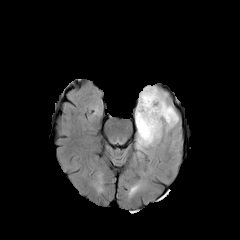
FLAIR MR.
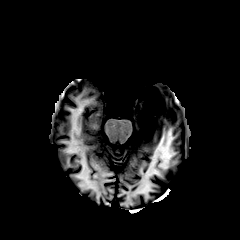
T1-weighted magnetic resonance.
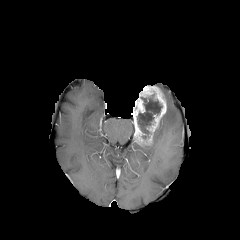
Post-contrast T1-weighted MR of the same slice.
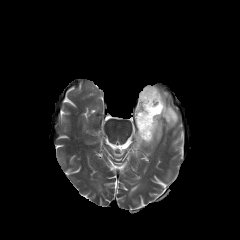
T2-weighted MR image.
240x240.
edema: l=162, t=92, r=178, b=130; l=135, t=142, r=149, b=149; l=151, t=119, r=162, b=145 | non-enhancing tumor core: l=137, t=97, r=162, b=134 | enhancing tumor: l=135, t=86, r=166, b=144